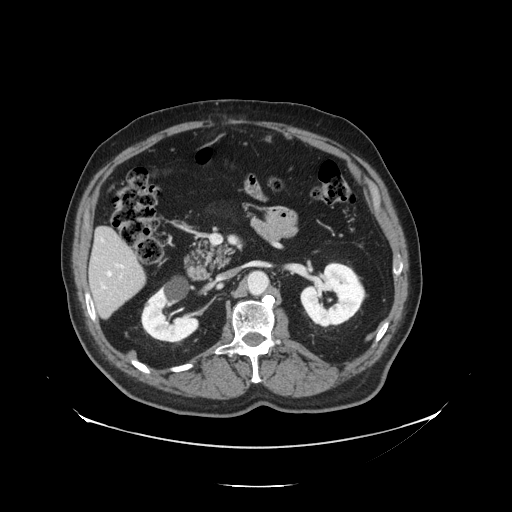 CT image | Abdomen
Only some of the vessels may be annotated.
5 hepatic vessel regions appear at 116, 264, 123, 267; 100, 239, 103, 241; 107, 272, 111, 276; 102, 284, 106, 288; 120, 275, 122, 277.